Brain; Image size 240x240
FLAIR MRI.
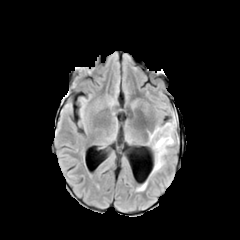
T1-weighted MR.
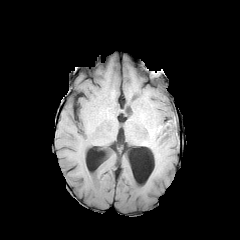
Post-contrast T1-weighted MRI.
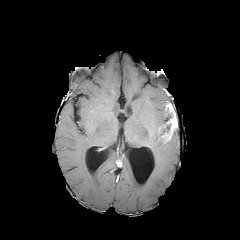
T2-weighted magnetic resonance.
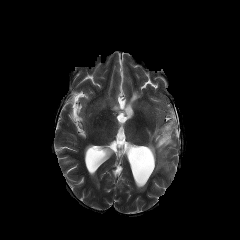
edema:
  - 147, 124, 176, 173
  - 136, 180, 147, 191
enhancing_tumor:
  - 162, 115, 177, 141